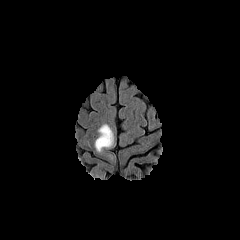
FLAIR MRI.
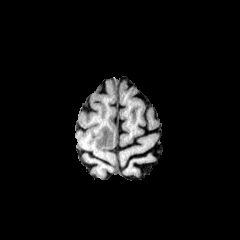
T1-weighted magnetic resonance.
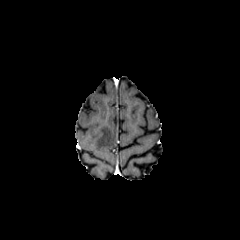
Post-contrast T1-weighted MRI.
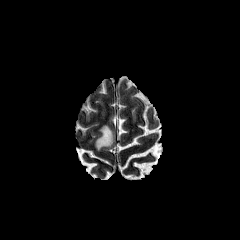
T2-weighted MR image.
Head.
The edema is at l=95, t=125, r=113, b=151.